Abdomen, Image size 512x512, Computed tomography, Slice index 146, Field of view 410 mm wide, 1.50 mm slice spacing
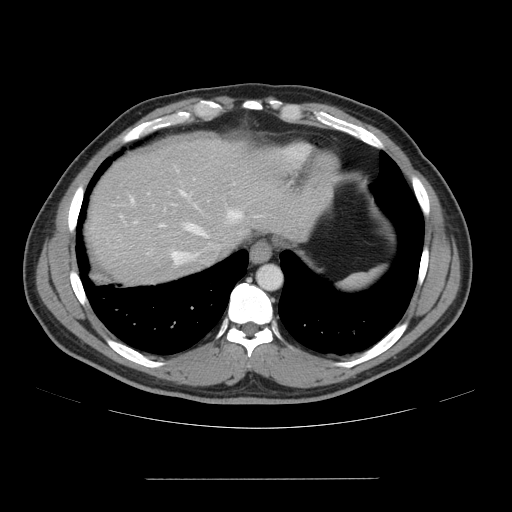 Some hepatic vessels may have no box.
{"hepatic_vessel": ["[x1=120, y1=215, x2=121, y2=217]", "[x1=194, y1=203, x2=195, y2=206]", "[x1=185, y1=224, x2=206, y2=237]", "[x1=256, y1=216, x2=259, y2=216]", "[x1=131, y1=197, x2=133, y2=202]", "[x1=179, y1=190, x2=184, y2=194]", "[x1=160, y1=224, x2=163, y2=226]", "[x1=172, y1=252, x2=196, y2=264]", "[x1=229, y1=210, x2=240, y2=220]"]}